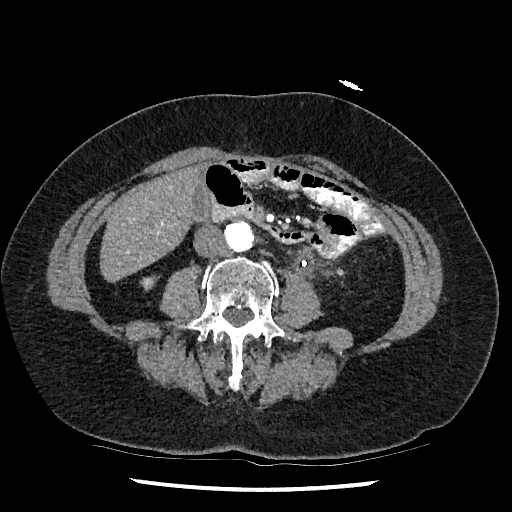 CT image

Kidney — [x1=144, y1=279, x2=152, y2=287].
Liver — [x1=100, y1=165, x2=199, y2=280].